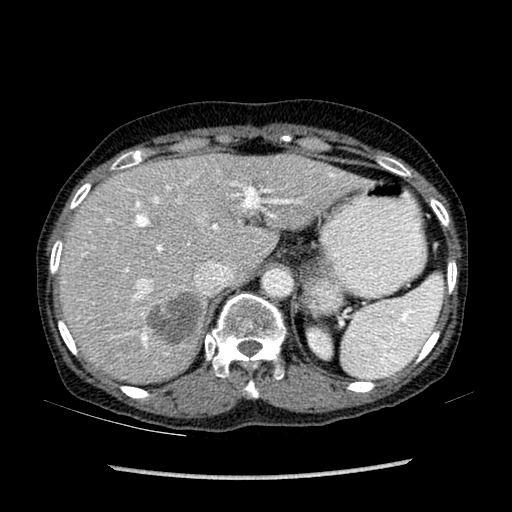 Computed tomography, 512x512
The kidney is at x1=308 y1=331 x2=330 y2=356. The liver lies within x1=59 y1=154 x2=371 y2=383. The hepatic lesion is bounded by x1=147 y1=293 x2=204 y2=345.